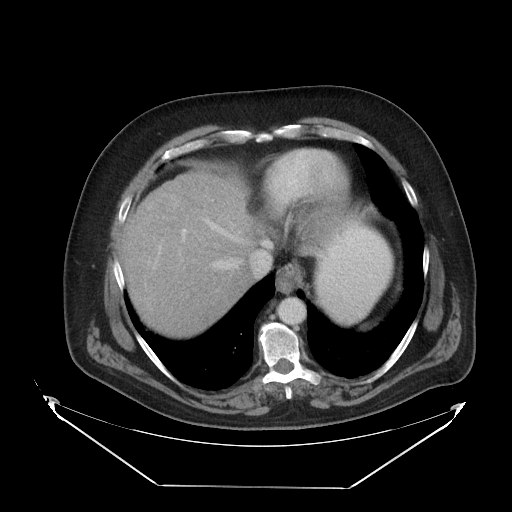

CT scan slice.

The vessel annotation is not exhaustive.
{"hepatic_vessel": ["(left=280, top=172, right=283, bottom=183)", "(left=251, top=240, right=271, bottom=275)", "(left=181, top=229, right=187, bottom=241)", "(left=210, top=258, right=241, bottom=269)", "(left=202, top=217, right=243, bottom=242)"]}